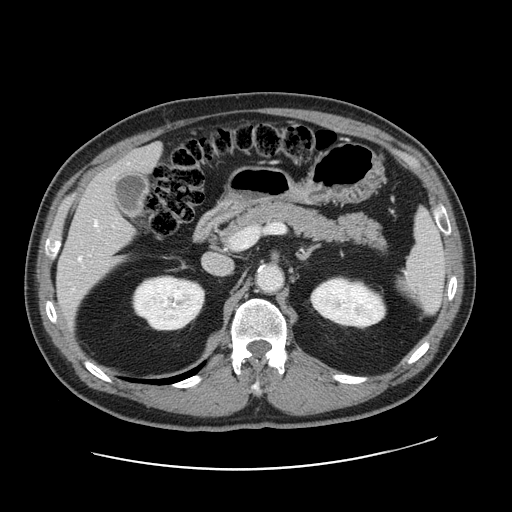
Computed tomography
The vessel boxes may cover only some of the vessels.
{
  "hepatic_vessel": [
    "[x1=72, y1=288, x2=73, y2=290]",
    "[x1=153, y1=144, x2=160, y2=148]",
    "[x1=125, y1=224, x2=132, y2=231]",
    "[x1=94, y1=220, x2=99, y2=230]",
    "[x1=112, y1=258, x2=118, y2=261]",
    "[x1=113, y1=176, x2=115, y2=177]",
    "[x1=78, y1=257, x2=81, y2=260]"
  ]
}